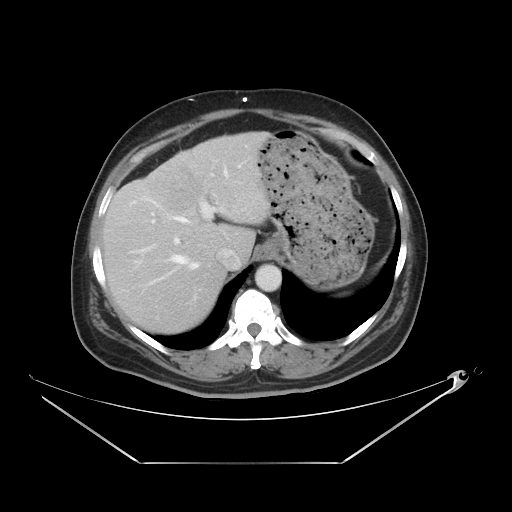
CT scan slice; Liver
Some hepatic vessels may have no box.
Liver tumor = left=148, top=163, right=201, bottom=213.
Hepatic vessel = left=175, top=256, right=184, bottom=261; left=175, top=238, right=177, bottom=243; left=223, top=169, right=229, bottom=178; left=210, top=172, right=213, bottom=175; left=196, top=262, right=200, bottom=265.